Computed tomography. Liver. 512x512. Image width 360 mm.
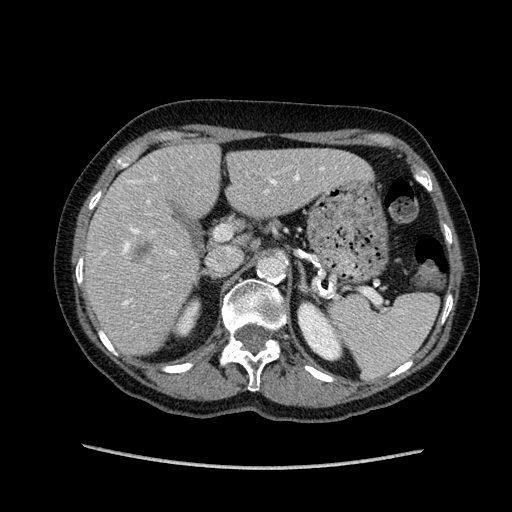 Kidney: x1=299 y1=304 x2=339 y2=358, x1=179 y1=304 x2=196 y2=332.
Liver lesion: x1=135 y1=243 x2=149 y2=257.
Liver: x1=86 y1=146 x2=366 y2=350.